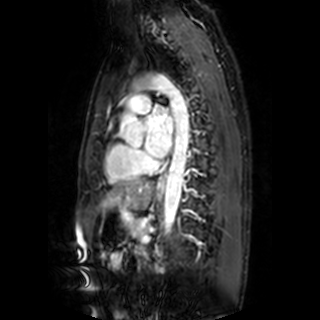
MRI slice
• left atrium: x1=144, y1=106, x2=172, y2=158